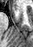

MR image | Image size 33x47
The anterior hippocampus lies within region(15, 8, 18, 10).